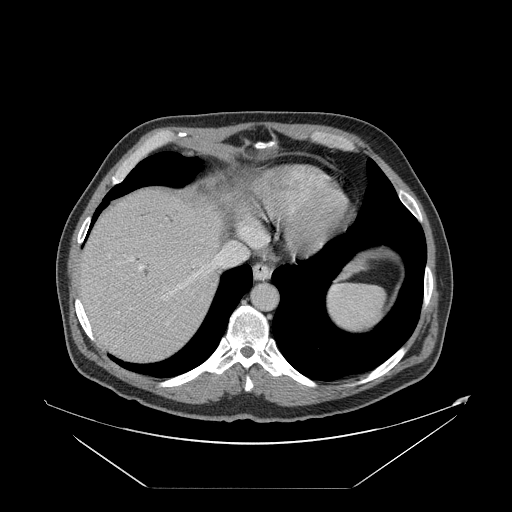
CT scan slice. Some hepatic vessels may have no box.
{
  "hepatic_vessel": [
    "l=117, t=312, r=118, b=313",
    "l=127, t=256, r=133, b=261",
    "l=138, t=264, r=145, b=271",
    "l=117, t=263, r=120, b=263",
    "l=161, t=242, r=247, b=299",
    "l=240, t=228, r=255, b=247"
  ]
}